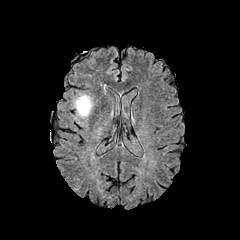
FLAIR MRI.
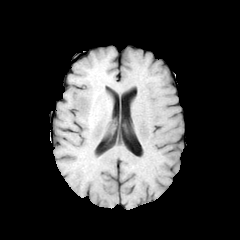
T1-weighted MR image.
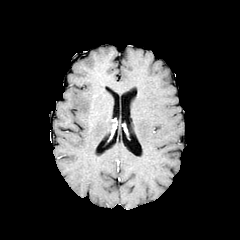
Post-contrast T1-weighted MR image of the same slice.
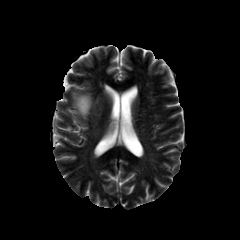
T2-weighted MRI.
Findings:
* edema: [74, 95, 91, 116]